Head. Image size 240x240.
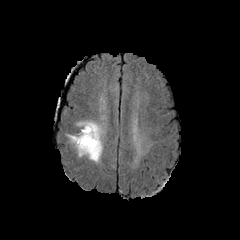
FLAIR MR image.
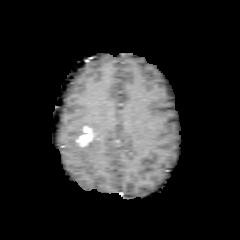
Same slice, T1-weighted MRI.
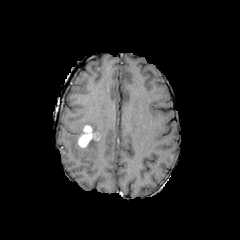
Post-contrast T1-weighted MRI.
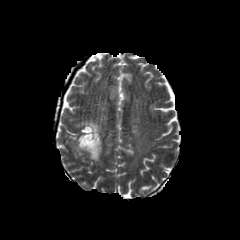
Same slice, T2-weighted MRI.
<segmentation>
  <edema>(left=78, top=121, right=101, bottom=137), (left=68, top=134, right=102, bottom=161)</edema>
  <enhancing_tumor>(left=77, top=124, right=99, bottom=148)</enhancing_tumor>
</segmentation>